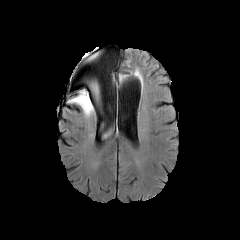
FLAIR MR image.
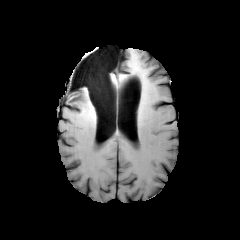
Same slice, T1-weighted MRI.
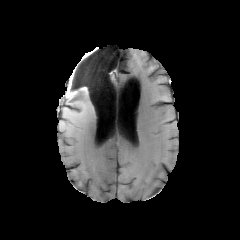
Post-contrast T1-weighted MR image of the same slice.
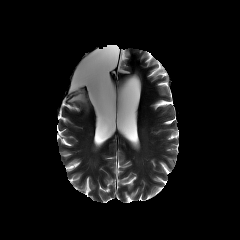
Same slice, T2-weighted MRI.
Image size 240x240, Brain
Findings:
- edema: region(67, 89, 94, 115); region(88, 80, 99, 92)
- non-enhancing tumor core: region(86, 90, 98, 104)